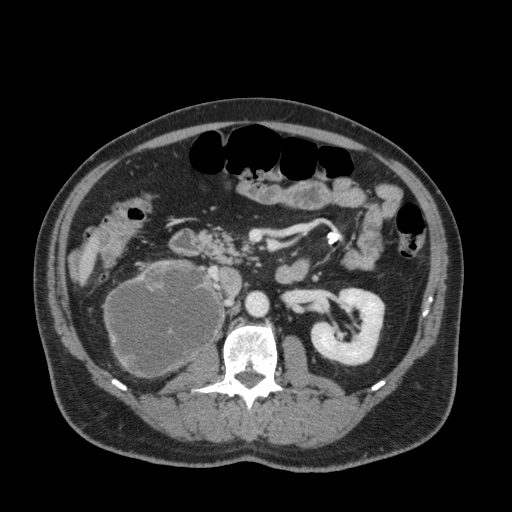 Computed tomography
The kidney lies within x1=312 y1=289 x2=383 y2=363. The liver lies within x1=80 y1=237 x2=98 y2=283.